Image size 240x240, Slice 80/155, Head
FLAIR MR image.
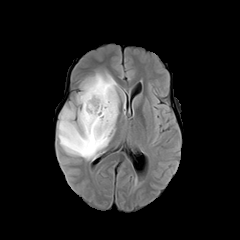
T1-weighted MRI.
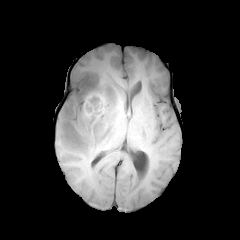
Post-contrast T1-weighted magnetic resonance.
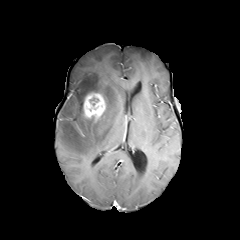
T2-weighted MRI.
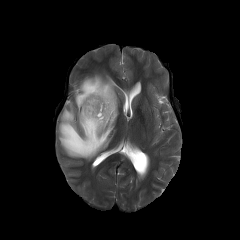
The non-enhancing tumor core is at [89, 94, 99, 106]. The enhancing tumor lies within [84, 94, 105, 118]. The edema is bounded by [56, 73, 125, 160].